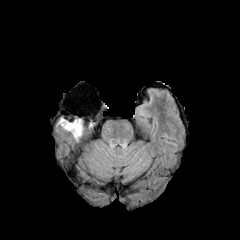
FLAIR magnetic resonance.
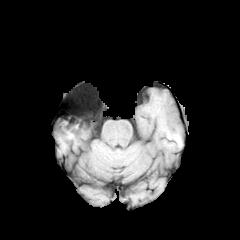
Same slice, T1-weighted MR image.
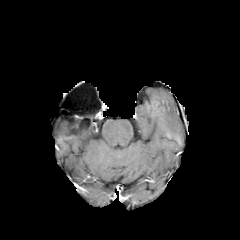
Post-contrast T1-weighted magnetic resonance of the same slice.
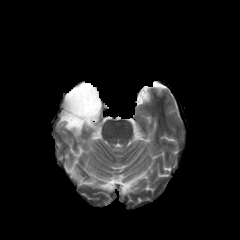
T2-weighted magnetic resonance.
Head
non-enhancing_tumor_core:
  - {"x1": 62, "y1": 118, "x2": 81, "y2": 127}
edema:
  - {"x1": 58, "y1": 118, "x2": 83, "y2": 141}